240x240; Brain; Slice 71/155
FLAIR magnetic resonance.
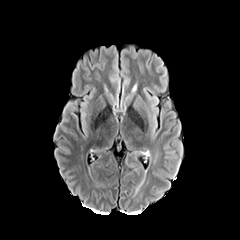
T1-weighted magnetic resonance.
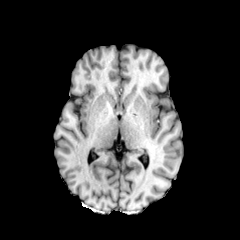
Post-contrast T1-weighted MR image.
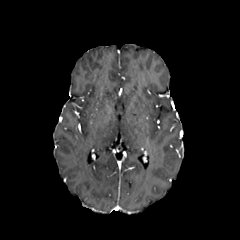
T2-weighted MRI.
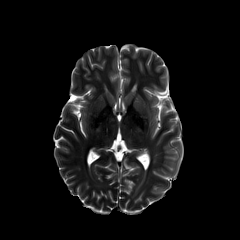
Edema = box=[152, 107, 158, 134]; box=[119, 85, 128, 111].